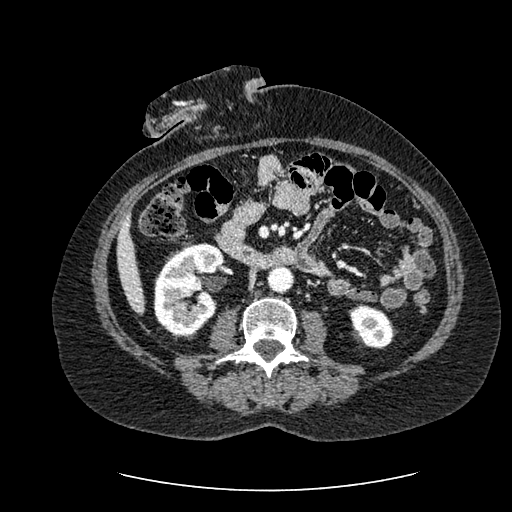 Computed tomography | Abdomen | 512x512
The liver is at (117,216,143,313). 2 kidney regions are bounded by (155,244,222,335), (351,306,392,347).